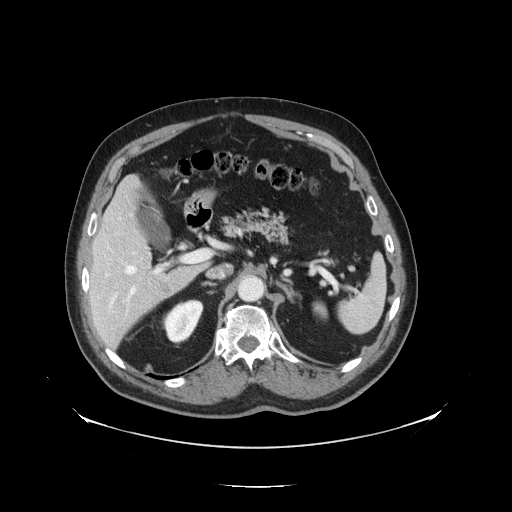

CT, Liver
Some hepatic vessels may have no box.
Liver tumor: [x1=158, y1=281, x2=170, y2=292].
Hepatic vessel: [x1=155, y1=268, x2=162, y2=273], [x1=129, y1=214, x2=132, y2=215], [x1=125, y1=266, x2=136, y2=274], [x1=133, y1=253, x2=135, y2=254], [x1=108, y1=246, x2=110, y2=248], [x1=126, y1=287, x2=135, y2=302], [x1=110, y1=296, x2=115, y2=308].